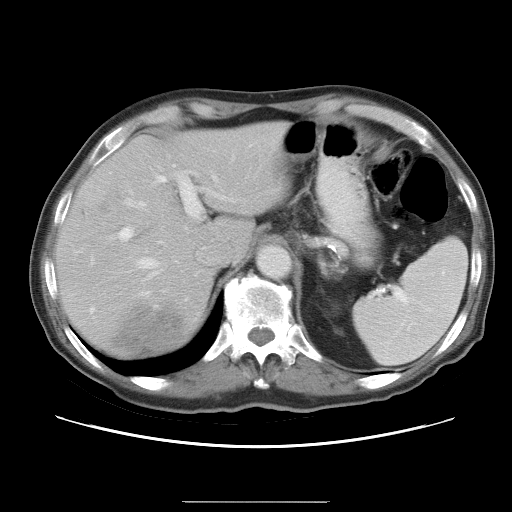
Abdomen, CT image
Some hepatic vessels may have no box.
2 liver tumor regions are bounded by rect(112, 307, 186, 355); rect(101, 204, 107, 213). 7 hepatic vessel regions are located at rect(118, 228, 132, 240); rect(161, 290, 164, 292); rect(194, 274, 196, 275); rect(140, 291, 149, 295); rect(177, 171, 201, 217); rect(172, 165, 174, 166); rect(89, 307, 93, 312).